Image width 240 mm
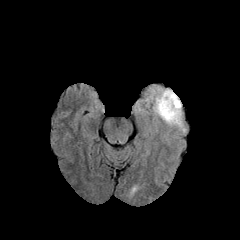
FLAIR MR image.
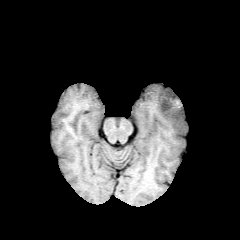
T1-weighted magnetic resonance of the same slice.
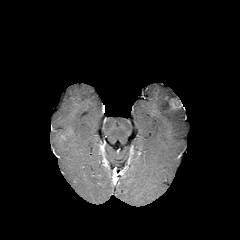
Same slice, post-contrast T1-weighted MR image.
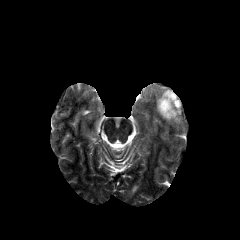
T2-weighted MR image.
The edema appears at left=135, top=84, right=187, bottom=141. The enhancing tumor is bounded by left=170, top=99, right=181, bottom=110.